FLAIR MR.
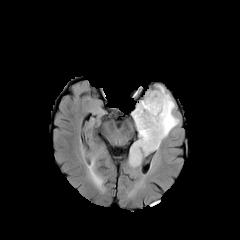
T1-weighted magnetic resonance.
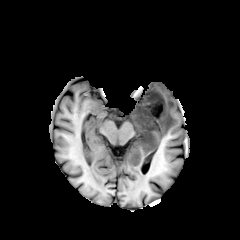
Post-contrast T1-weighted magnetic resonance.
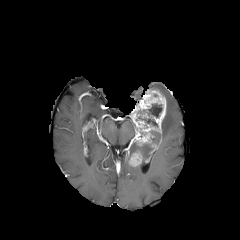
T2-weighted MR.
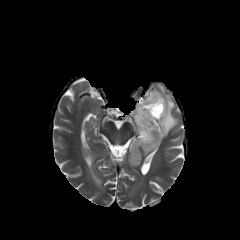
Edema at l=129, t=142, r=155, b=158; l=153, t=84, r=179, b=144.
Enhancing tumor at l=131, t=90, r=166, b=147.
Non-enhancing tumor core at l=148, t=104, r=162, b=117; l=142, t=119, r=157, b=127.